240x240 | Slice 65 of 155 | Head
FLAIR MR.
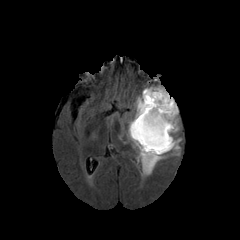
T1-weighted MR image.
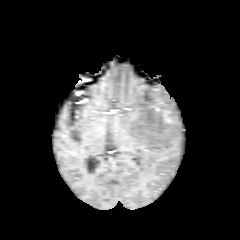
Post-contrast T1-weighted magnetic resonance.
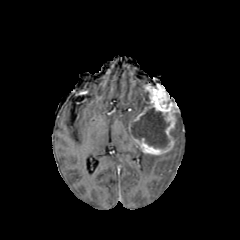
T2-weighted magnetic resonance.
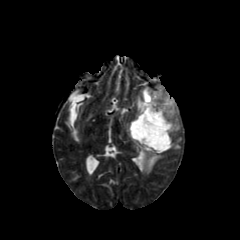
Non-enhancing tumor core = 131, 108, 169, 148; 141, 92, 150, 111.
Edema = 137, 147, 166, 174; 171, 121, 181, 155; 127, 119, 132, 140; 134, 90, 142, 116.
Enhancing tumor = 129, 84, 178, 155.